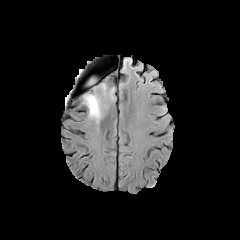
FLAIR MR image.
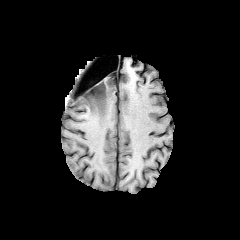
Same slice, T1-weighted MR image.
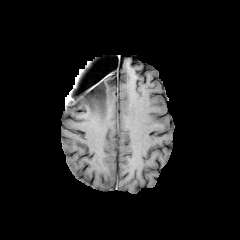
Post-contrast T1-weighted magnetic resonance.
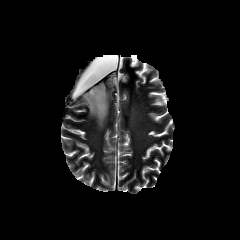
T2-weighted MR image.
240x240 px
* edema: <box>82,84,113,123</box>, <box>88,78,96,91</box>
* non-enhancing tumor core: <box>85,84,105,115</box>